FLAIR MR image.
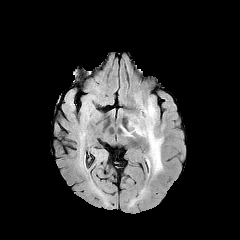
T1-weighted magnetic resonance.
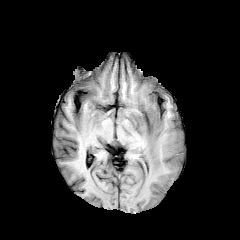
Post-contrast T1-weighted MRI.
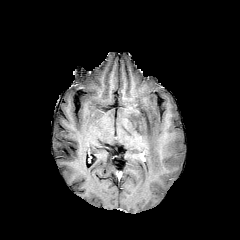
T2-weighted magnetic resonance.
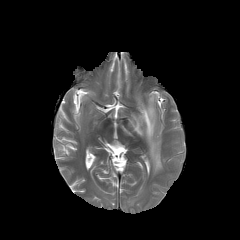
The edema lies within (129,96,163,175).